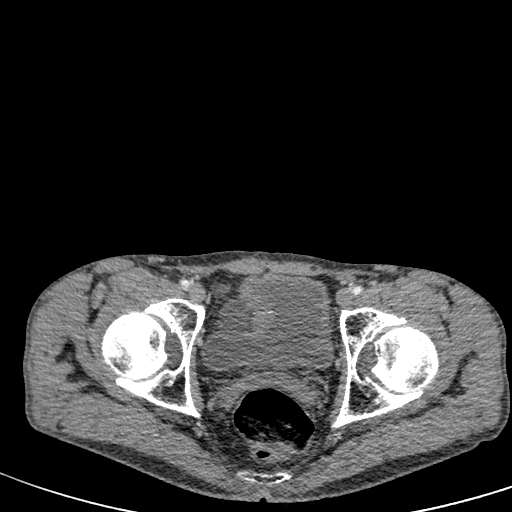 Computed tomography; Image size 512x512; Lower abdomen

The urinary bladder lies within 202, 273, 330, 373.